Abdomen; CT slice; Field of view 366x366 mm; Slice index 117
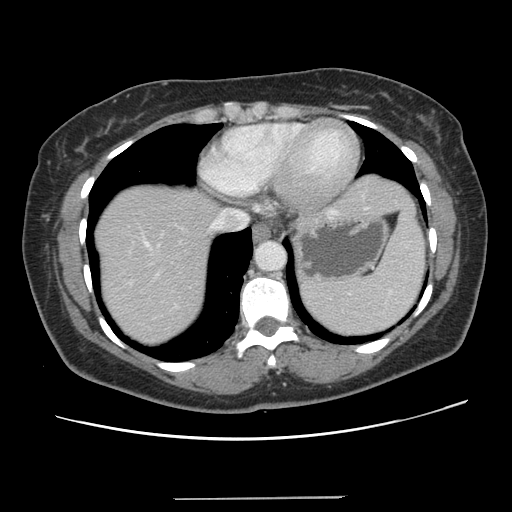 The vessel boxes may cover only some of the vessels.
The hepatic vessel is bounded by l=144, t=241, r=149, b=245.